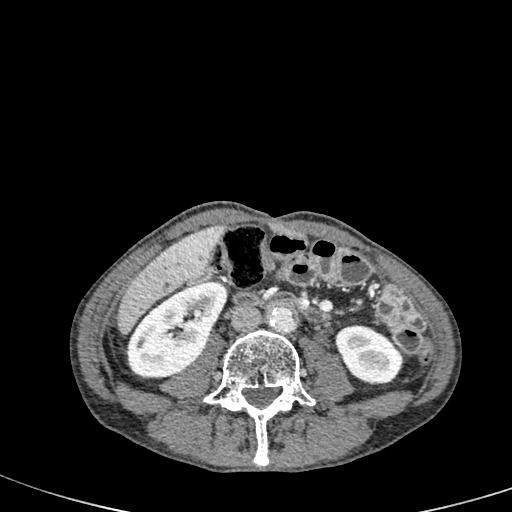
Computed tomography | 512x512

Segmented structures:
- liver: bbox=[119, 224, 223, 334]
- kidney: bbox=[336, 326, 401, 382]; bbox=[128, 282, 225, 376]